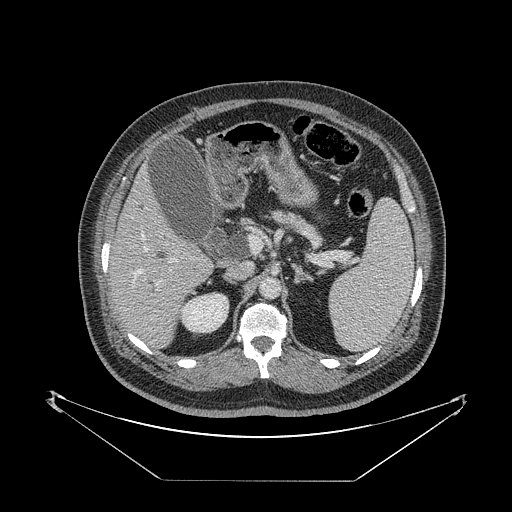

CT slice. Abdomen.
Pancreas at (271, 211, 321, 248).